Slice 41/103. 512x512. CT image. Abdomen. Field of view 377x377 mm.

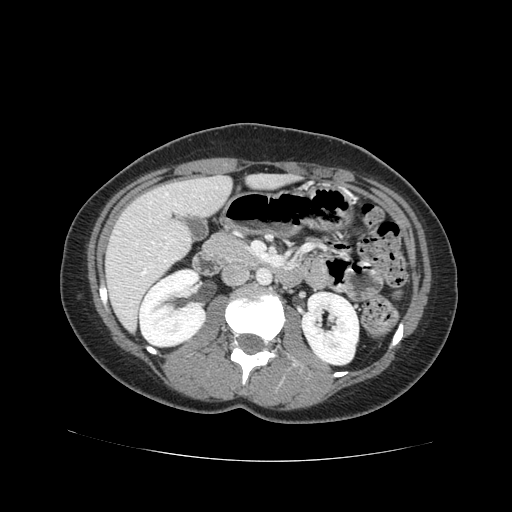
The pancreas is located at box=[205, 233, 255, 265].